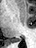

MRI, Medial temporal lobe
<segmentation>
  <posterior_hippocampus>[12, 37, 21, 42]</posterior_hippocampus>
</segmentation>